Slice 37 of 93. CT scan slice.
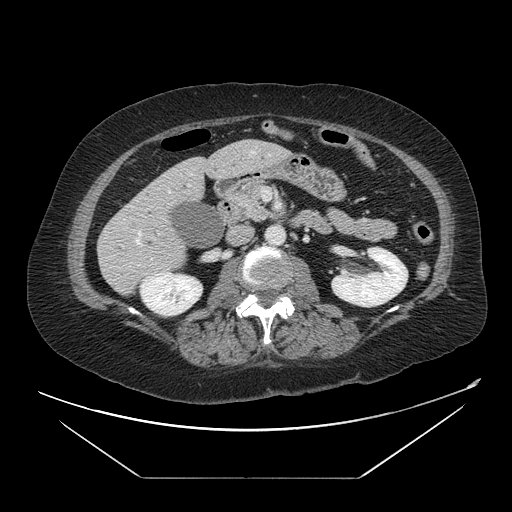

Findings:
* pancreatic tumor: (245, 199, 260, 217)
* pancreas: (231, 181, 273, 221)